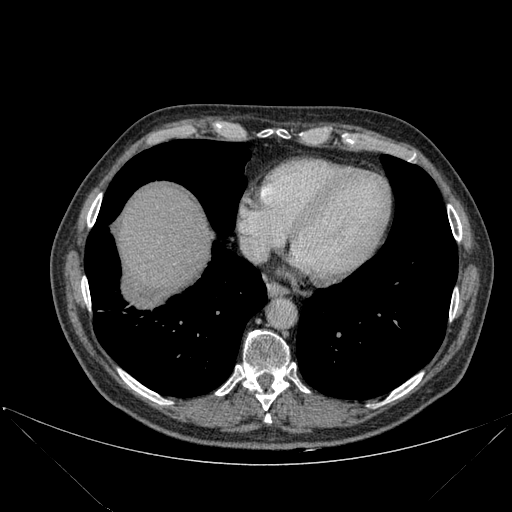
Abdomen; 512x512; CT slice
Segmented structures:
- liver: bbox=[112, 188, 213, 309]
- lung: bbox=[296, 155, 457, 399]; bbox=[84, 139, 266, 397]
- bone: bbox=[215, 330, 295, 410]; bbox=[448, 205, 461, 240]; bbox=[81, 276, 90, 306]; bbox=[264, 414, 270, 423]; bbox=[385, 373, 423, 402]; bbox=[449, 288, 458, 320]; bbox=[118, 369, 167, 404]; bbox=[87, 193, 101, 226]; bbox=[277, 129, 286, 137]